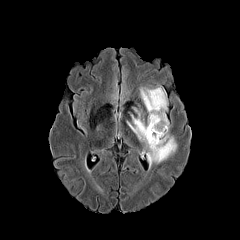
FLAIR MR image.
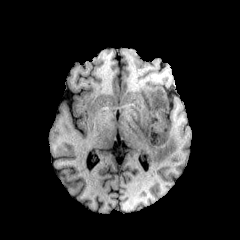
T1-weighted MRI of the same slice.
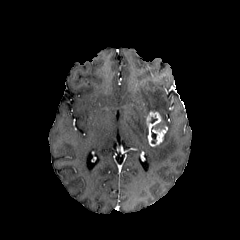
Post-contrast T1-weighted MR.
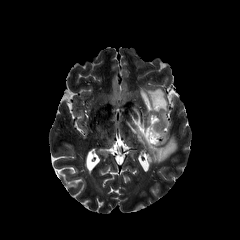
T2-weighted MR image.
240x240
Segmented structures:
- edema: [126,115,176,169], [139,87,168,125]
- non-enhancing tumor core: [137,108,149,126], [150,126,158,143]
- enhancing tumor: [144,111,167,146]